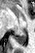 MRI slice | Medial temporal lobe

<segmentation>
  <posterior_hippocampus>x1=14, y1=30, x2=26, y2=44</posterior_hippocampus>
</segmentation>